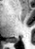

MR; 35x49
posterior hippocampus: 12, 39, 18, 43